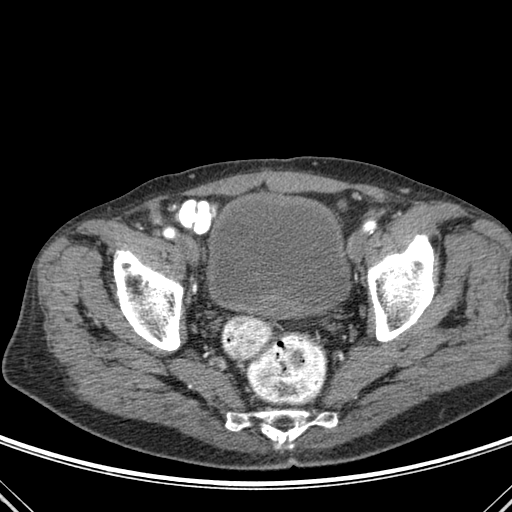 CT slice. Image size 512x512.
The urinary bladder is bounded by box(204, 197, 350, 314). 3 bone regions appear at box(225, 410, 337, 447); box(367, 235, 434, 341); box(113, 250, 183, 350).